FLAIR magnetic resonance.
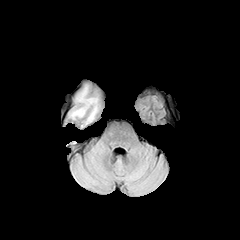
T1-weighted MR image.
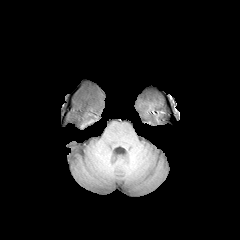
Post-contrast T1-weighted MR image.
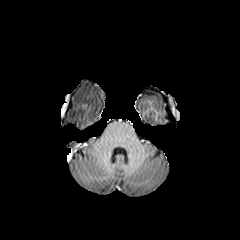
T2-weighted MR.
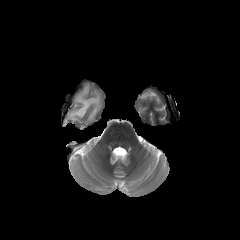
Head.
<segmentation>
  <edema>box=[69, 86, 99, 123]</edema>
</segmentation>